FLAIR MRI.
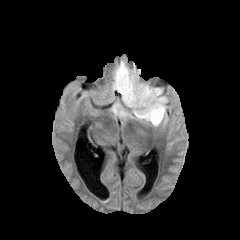
T1-weighted magnetic resonance.
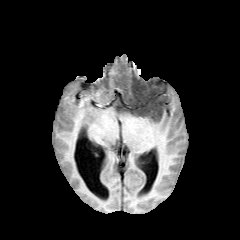
Post-contrast T1-weighted MRI.
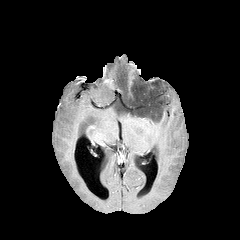
T2-weighted magnetic resonance.
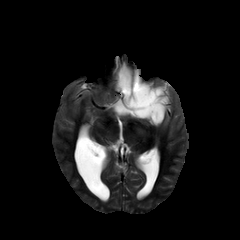
Image size 240x240
The edema lies within 110 59 170 128. The non-enhancing tumor core is at 115 67 166 122.